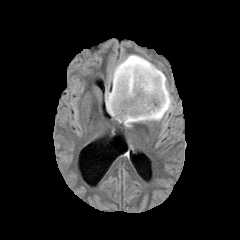
FLAIR MR.
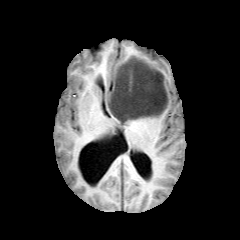
T1-weighted MR.
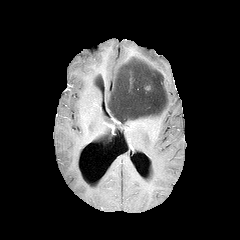
Post-contrast T1-weighted MRI.
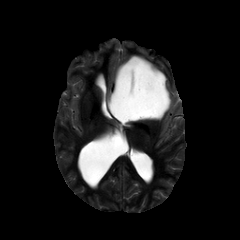
T2-weighted MRI.
Head
Edema: region(104, 53, 173, 128).
Non-enhancing tumor core: region(108, 57, 168, 123).